Slice index 103.
FLAIR magnetic resonance.
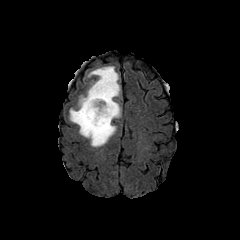
T1-weighted MRI.
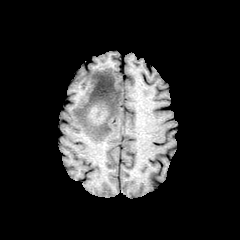
Post-contrast T1-weighted MR image.
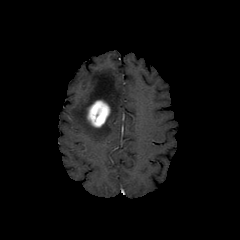
T2-weighted magnetic resonance.
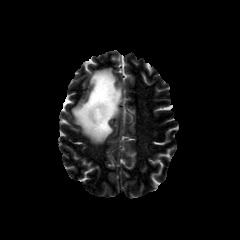
edema:
  - box=[69, 66, 122, 147]
enhancing_tumor:
  - box=[86, 99, 110, 127]